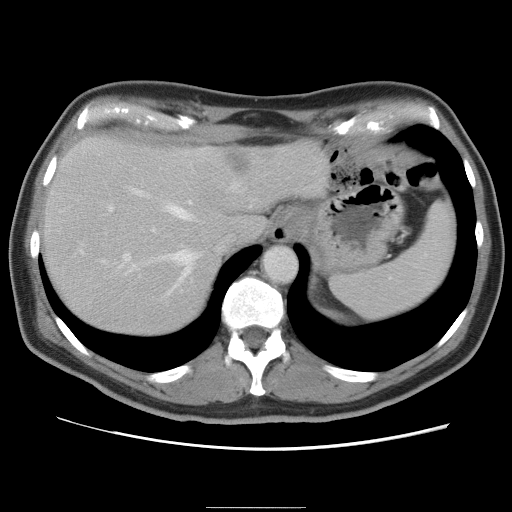 CT scan slice
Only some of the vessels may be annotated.
<segmentation>
  <liver_tumor>(left=228, top=155, right=248, bottom=171)</liver_tumor>
  <hepatic_vessel>(left=102, top=259, right=104, bottom=262), (left=108, top=205, right=112, bottom=209), (left=152, top=227, right=154, bottom=230), (left=79, top=243, right=83, bottom=252), (left=165, top=289, right=171, bottom=294), (left=131, top=188, right=146, bottom=194), (left=163, top=249, right=196, bottom=282), (left=231, top=181, right=238, bottom=189), (left=162, top=203, right=192, bottom=218), (left=122, top=253, right=137, bottom=272), (left=179, top=288, right=181, bottom=290)</hepatic_vessel>
</segmentation>